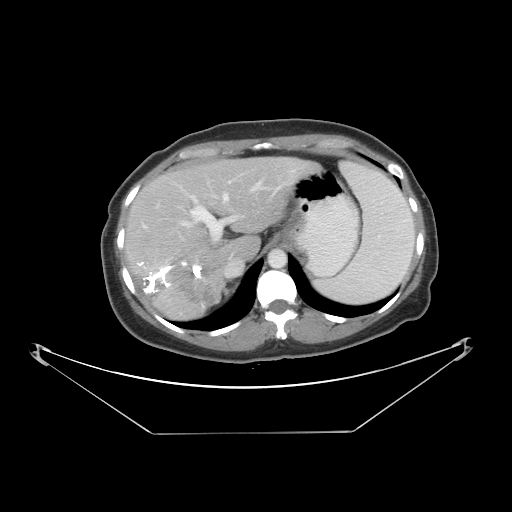
CT slice, 512x512

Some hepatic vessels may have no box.
hepatic vessel: bbox(263, 184, 273, 190); bbox(252, 182, 260, 190); bbox(225, 194, 227, 200); bbox(261, 174, 266, 179); bbox(190, 195, 236, 239); bbox(181, 221, 193, 226) | liver tumor: bbox(134, 256, 220, 317)